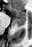

MR; Hippocampus

The posterior hippocampus is bounded by rect(15, 20, 25, 26). The anterior hippocampus is at rect(9, 7, 25, 19).